512x512 px | Liver | Slice 32 of 54 | CT scan slice

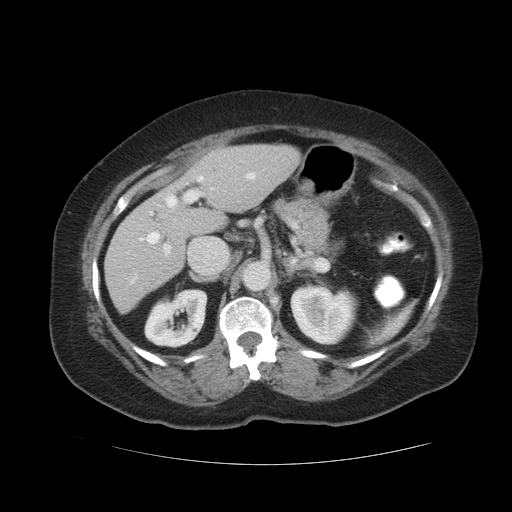
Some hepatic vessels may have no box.
7 hepatic vessel regions are located at 197 175 203 181, 140 233 159 242, 132 279 134 281, 168 198 175 205, 163 244 170 252, 185 191 197 201, 247 173 253 178.